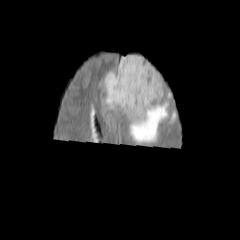
FLAIR MRI.
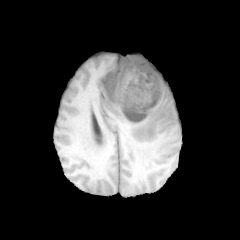
T1-weighted magnetic resonance.
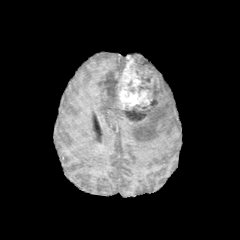
Post-contrast T1-weighted MR.
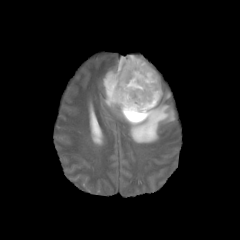
Same slice, T2-weighted MRI.
Image size 240x240
Edema — 104 82 175 143, 102 56 126 84.
Non-enhancing tumor core — 104 76 118 101, 125 55 161 121.
Enhancing tumor — 116 55 154 110.